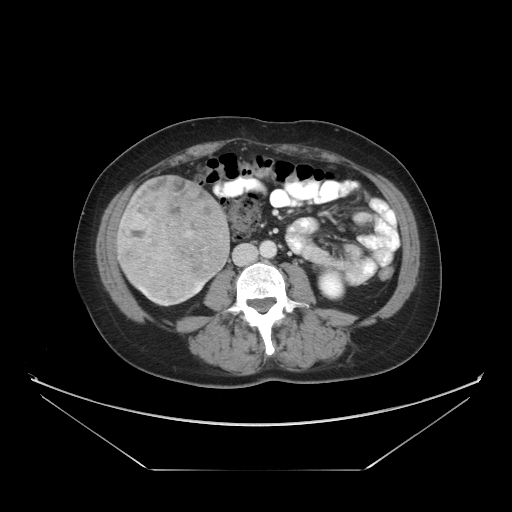 CT slice, 512x512, Liver

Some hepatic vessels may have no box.
Annotated regions:
* liver tumor: (118,176,228,304)